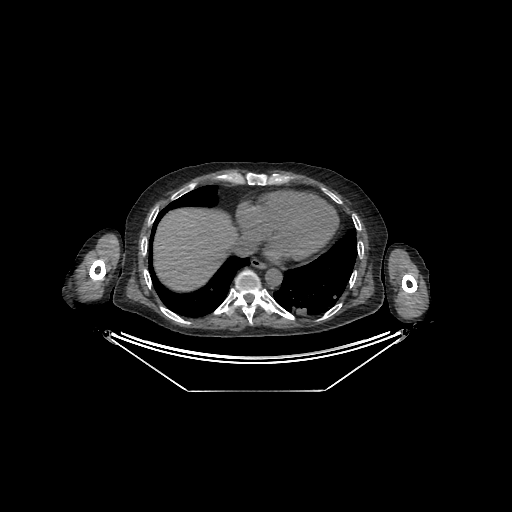

512x512. CT image. Abdomen. The liver appears at 153:208:239:290.